CT scan slice. Field of view 496x496 mm. Abdomen. Slice 475/537.

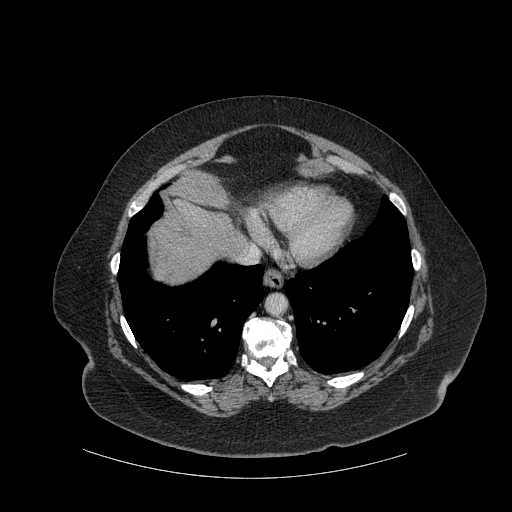
Liver at 150, 199, 244, 283.
Lung at 118, 192, 263, 379; 285, 196, 412, 373.
Bone at 120, 316, 136, 347; 328, 373, 363, 387; 111, 253, 119, 273; 182, 385, 211, 395; 390, 194, 405, 214; 399, 306, 413, 336; 242, 318, 295, 386; 129, 202, 141, 215; 412, 249, 420, 269.